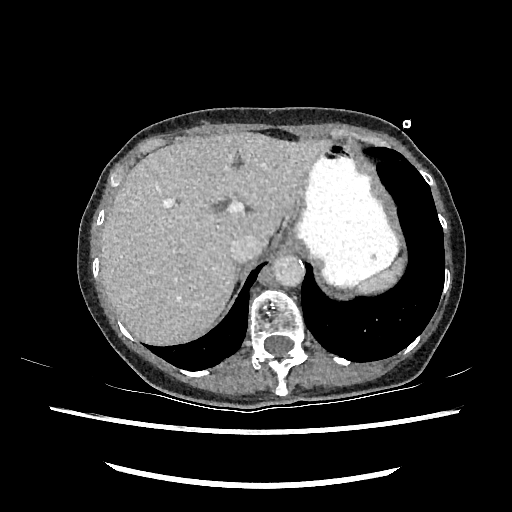

512x512. CT scan slice.

Liver = rect(101, 132, 331, 343).